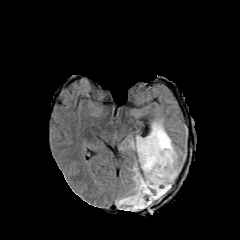
FLAIR MR.
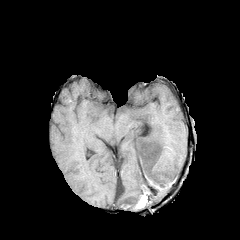
T1-weighted magnetic resonance.
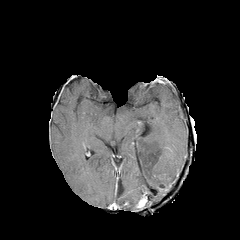
Same slice, post-contrast T1-weighted MR image.
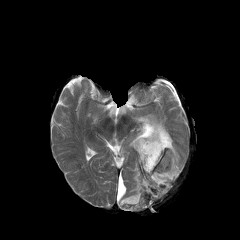
T2-weighted magnetic resonance.
Edema: 116, 120, 180, 211.